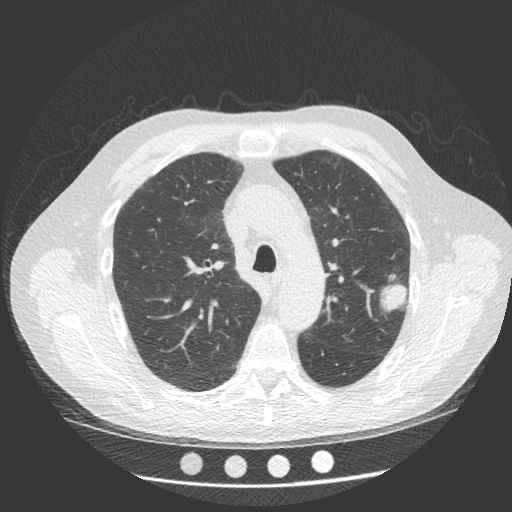 Image size 512x512; Lung; CT
lung tumor: bbox=[378, 271, 409, 319]